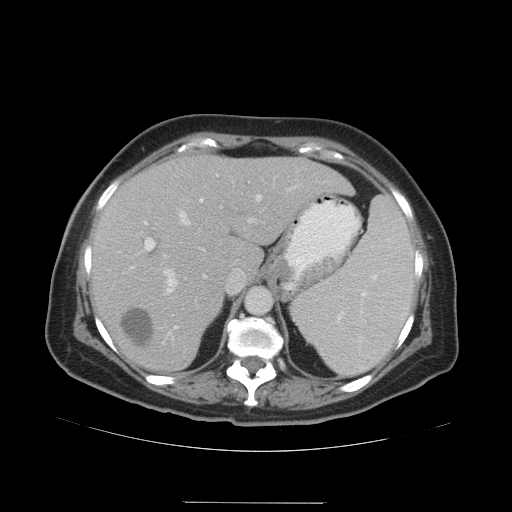 CT image, Liver, 512x512 px
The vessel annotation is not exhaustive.
15 hepatic vessel regions are bounded by left=201, top=248, right=204, bottom=250; left=162, top=332, right=172, bottom=343; left=145, top=238, right=154, bottom=250; left=200, top=199, right=202, bottom=201; left=256, top=195, right=260, bottom=200; left=248, top=218, right=257, bottom=222; left=166, top=281, right=177, bottom=293; left=180, top=211, right=189, bottom=224; left=165, top=270, right=173, bottom=274; left=144, top=221, right=147, bottom=224; left=174, top=326, right=177, bottom=328; left=220, top=206, right=222, bottom=207; left=288, top=187, right=295, bottom=190; left=203, top=275, right=206, bottom=277; left=164, top=255, right=166, bottom=256. The liver tumor lies within left=121, top=309, right=154, bottom=346.